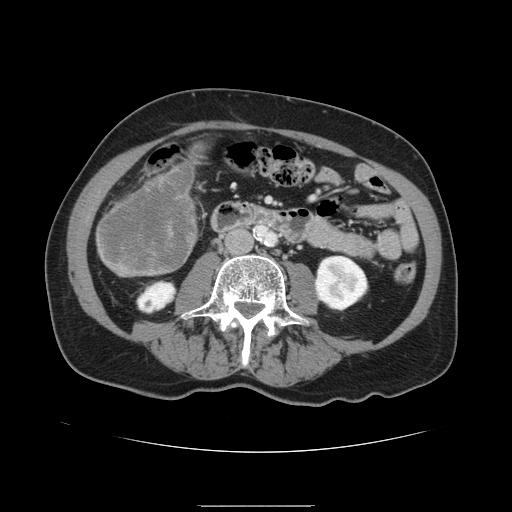 Abdomen; CT
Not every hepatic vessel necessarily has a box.
* liver tumor: x1=99 y1=165 x2=193 y2=271